Image size 512x512. Slice 20 of 48. CT slice. 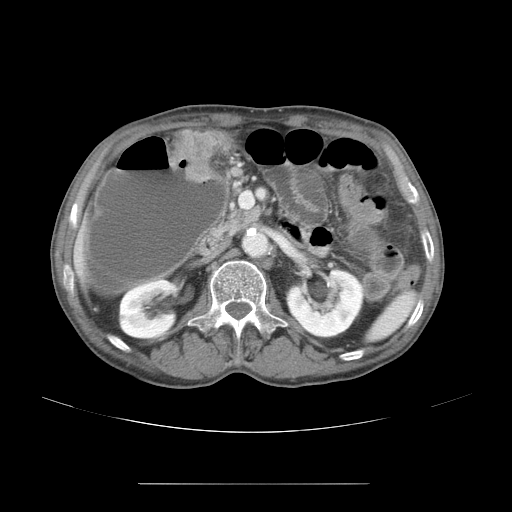

The colon tumor lies within bbox(168, 129, 217, 182).